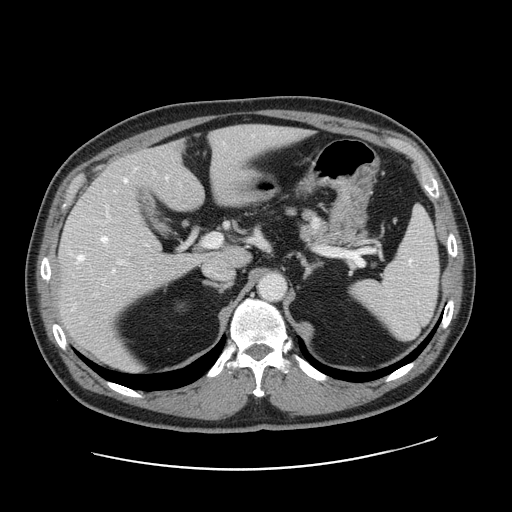 Abdomen; CT scan slice

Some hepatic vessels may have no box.
<segmentation>
  <hepatic_vessel>l=124, t=178, r=127, b=182; l=271, t=128, r=273, b=130; l=77, t=254, r=84, b=260; l=165, t=175, r=168, b=179; l=102, t=236, r=106, b=242; l=210, t=130, r=220, b=137; l=112, t=268, r=115, b=271; l=134, t=168, r=136, b=169; l=145, t=243, r=151, b=245; l=212, t=156, r=218, b=189; l=298, t=130, r=303, b=132; l=156, t=244, r=159, b=248; l=114, t=190, r=115, b=191; l=118, t=260, r=125, b=263</hepatic_vessel>
</segmentation>